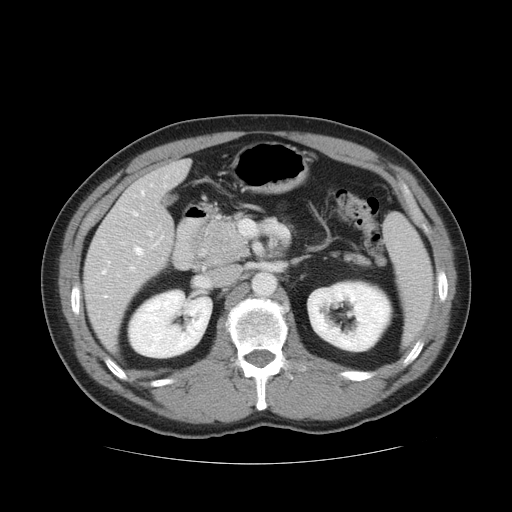 Computed tomography
<segmentation>
  <pancreatic_tumor>202, 219, 249, 264</pancreatic_tumor>
  <pancreas>199, 255, 218, 266; 228, 219, 237, 229; 345, 255, 364, 262</pancreas>
</segmentation>